Slice index 102
FLAIR MR image.
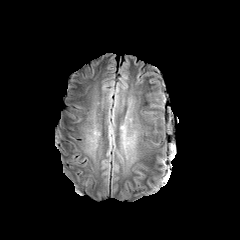
T1-weighted MR.
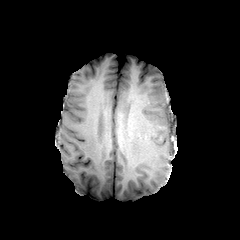
Post-contrast T1-weighted magnetic resonance.
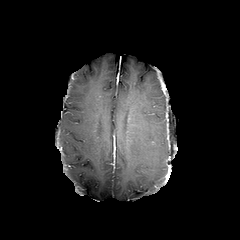
T2-weighted MRI.
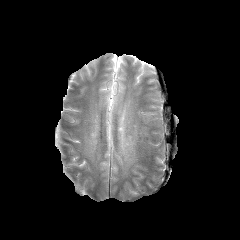
{"edema": [{"x1": 121, "y1": 125, "x2": 135, "y2": 149}]}